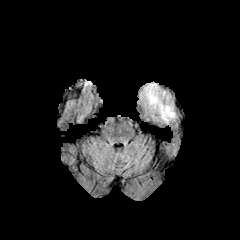
FLAIR MRI.
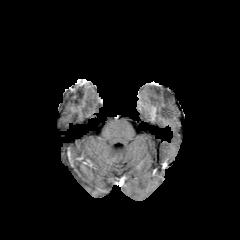
T1-weighted MR image.
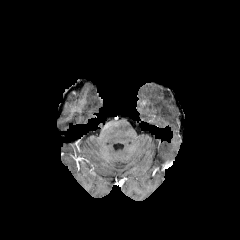
Post-contrast T1-weighted magnetic resonance of the same slice.
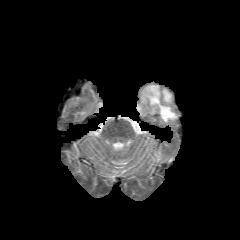
T2-weighted MRI.
Head; 240x240 px
Annotated regions:
- edema: 140,83,176,123